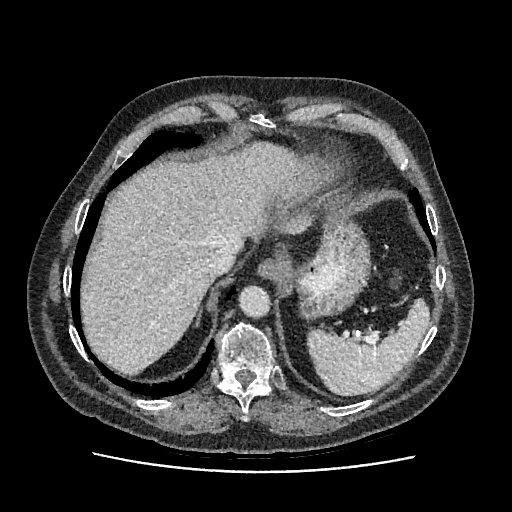
Abdomen, CT slice

2 liver regions are located at region(80, 142, 314, 375); region(286, 214, 308, 232).